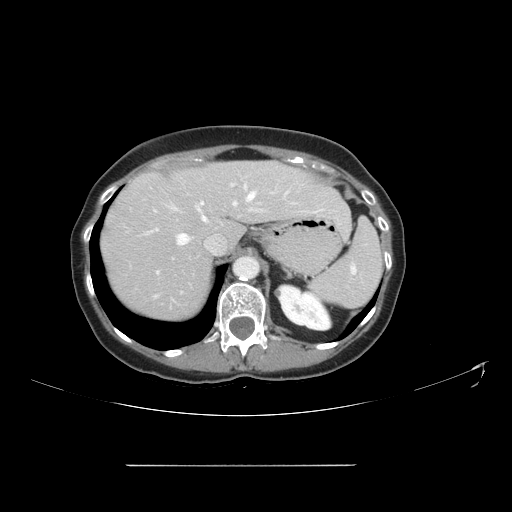 512x512 px | CT scan slice
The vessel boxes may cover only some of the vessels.
12 hepatic vessel regions are located at left=246, top=191, right=255, bottom=201; left=181, top=291, right=182, bottom=293; left=195, top=201, right=203, bottom=211; left=249, top=207, right=262, bottom=211; left=156, top=271, right=159, bottom=273; left=231, top=183, right=234, bottom=185; left=283, top=194, right=285, bottom=197; left=202, top=216, right=206, bottom=220; left=177, top=233, right=188, bottom=244; left=233, top=201, right=236, bottom=205; left=155, top=228, right=158, bottom=230; left=244, top=184, right=246, bottom=189.